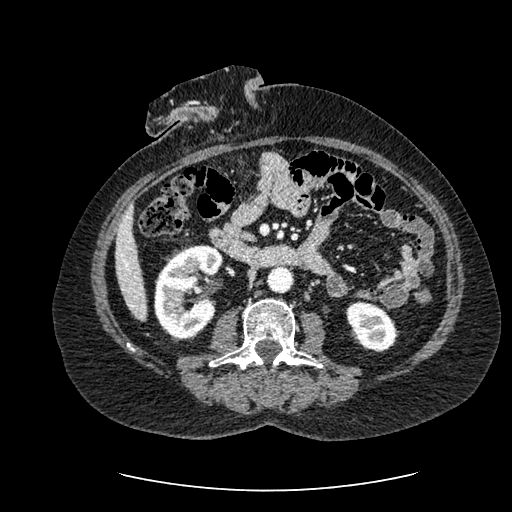

Liver. CT. Image size 512x512.

{"liver": ["[116, 203, 146, 320]"], "kidney": ["[155, 246, 221, 338]", "[347, 303, 395, 350]"]}